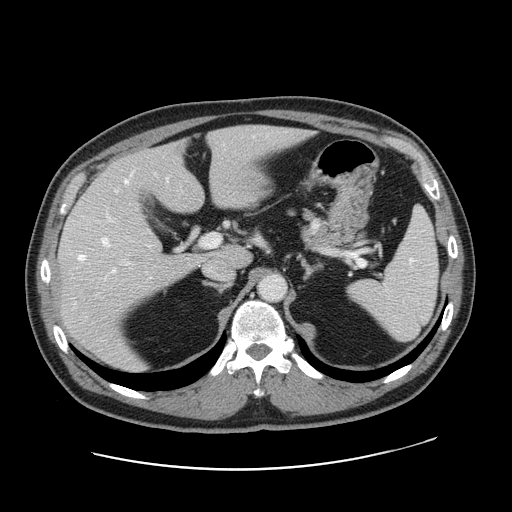

CT image; Liver; 512x512
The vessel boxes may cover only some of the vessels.
{
  "hepatic_vessel": [
    "(left=301, top=130, right=308, bottom=133)",
    "(left=211, top=162, right=216, bottom=195)",
    "(left=110, top=267, right=115, bottom=272)",
    "(left=156, top=245, right=160, bottom=249)",
    "(left=147, top=244, right=151, bottom=245)",
    "(left=166, top=177, right=168, bottom=181)",
    "(left=78, top=254, right=85, bottom=259)",
    "(left=119, top=261, right=129, bottom=264)",
    "(left=125, top=178, right=129, bottom=183)",
    "(left=208, top=131, right=218, bottom=138)",
    "(left=103, top=238, right=107, bottom=244)",
    "(left=115, top=190, right=117, bottom=191)",
    "(left=131, top=170, right=133, bottom=175)"
  ]
}